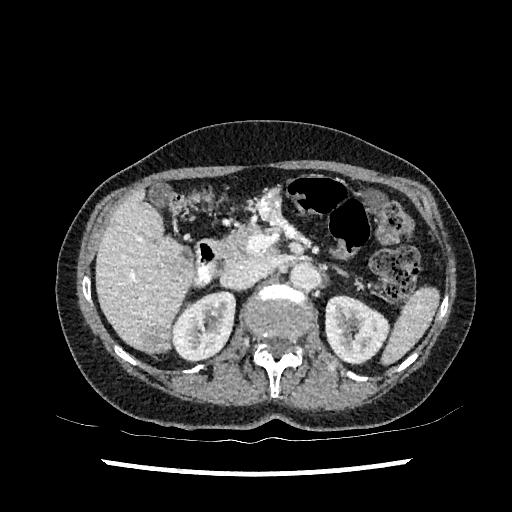

Image size 512x512; CT scan slice; Liver
kidney: <box>173,292,234,360</box>, <box>326,297,387,362</box> | liver: <box>96,189,192,350</box> | hepatic lesion: <box>143,326,169,351</box>, <box>169,259,184,274</box>